Slice 121/155 | Brain
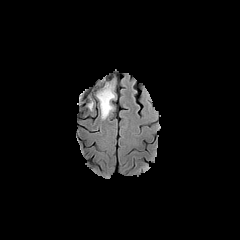
FLAIR magnetic resonance.
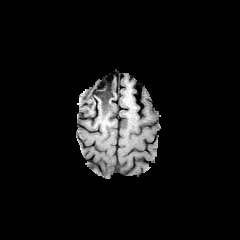
T1-weighted MR image of the same slice.
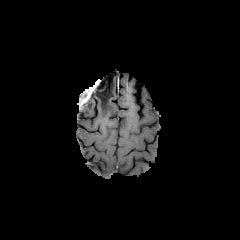
Same slice, post-contrast T1-weighted magnetic resonance.
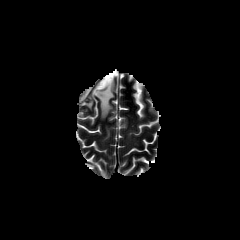
Same slice, T2-weighted magnetic resonance.
Edema: rect(101, 100, 111, 111); rect(96, 80, 115, 89); rect(90, 96, 101, 115).
Non-enhancing tumor core: rect(92, 82, 114, 117); rect(86, 96, 93, 107).